FLAIR MR image.
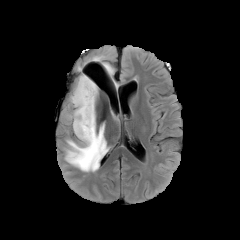
T1-weighted magnetic resonance.
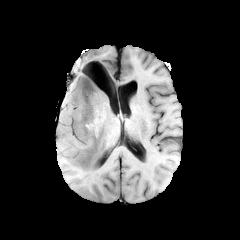
Post-contrast T1-weighted MRI.
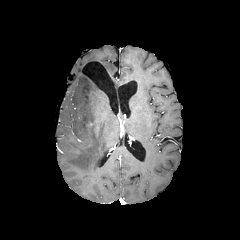
T2-weighted MR image.
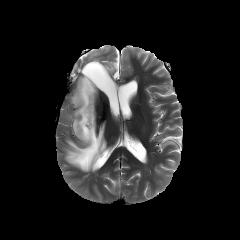
Image size 240x240; Brain
2 edema regions are bounded by x1=65, y1=74, x2=110, y2=172; x1=92, y1=56, x2=114, y2=78.